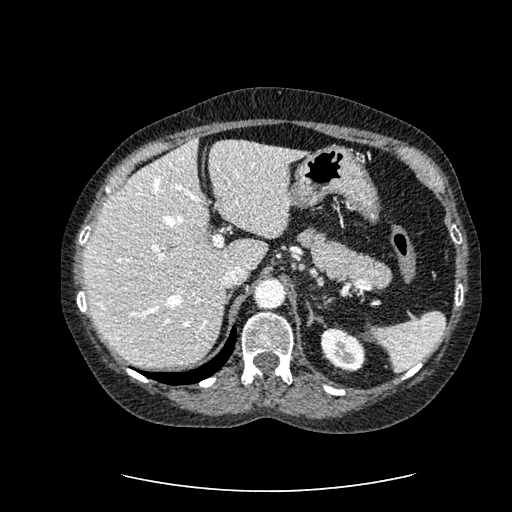
Abdomen, 512x512 px, CT scan slice
Kidney: bounding box bbox(321, 329, 363, 369).
Liver: bounding box bbox(208, 140, 310, 237); bbox(84, 137, 268, 366).